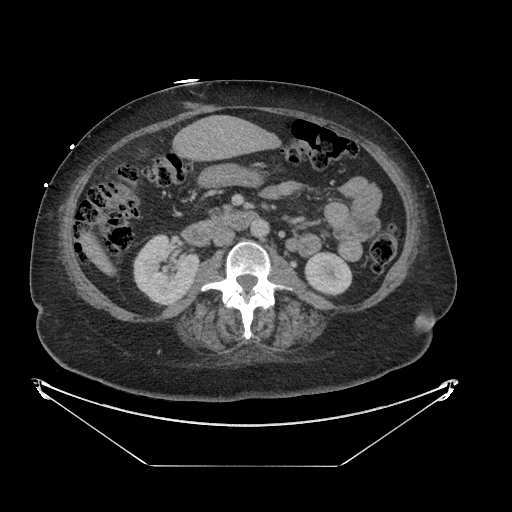
CT | 512x512 px

pancreas:
  - {"x1": 212, "y1": 206, "x2": 233, "y2": 221}